Abdomen; CT image 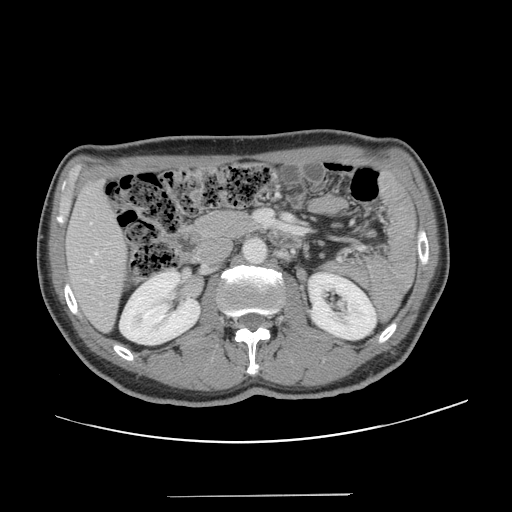

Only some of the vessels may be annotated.
{"hepatic_vessel": ["91,260,92,262", "95,251,97,254"]}